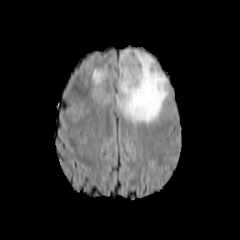
FLAIR MR.
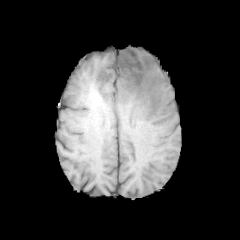
Same slice, T1-weighted MR image.
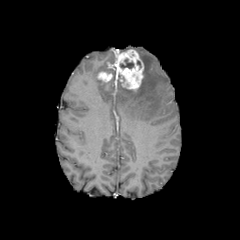
Same slice, post-contrast T1-weighted MRI.
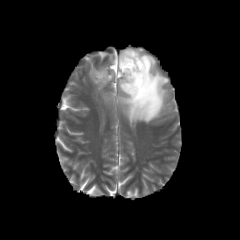
T2-weighted MR image.
Head.
2 edema regions are bounded by box(118, 50, 168, 125); box(92, 68, 108, 84). The non-enhancing tumor core lies within box(120, 58, 134, 69). 2 enhancing tumor regions are bounded by box(108, 48, 144, 89); box(97, 71, 112, 81).